CT slice | Lung | Slice index 328 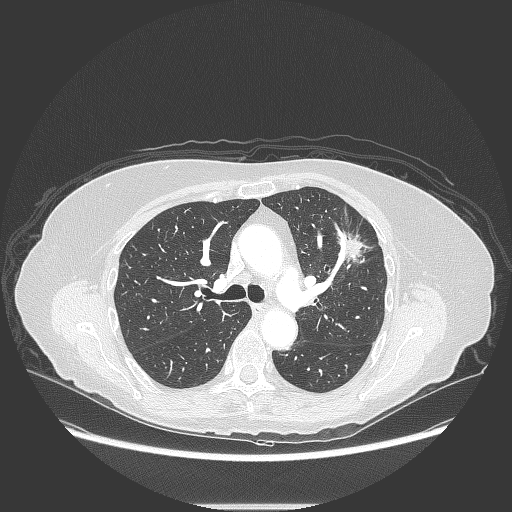 Lung tumor at left=335, top=228, right=376, bottom=266.